Head. Image size 240x240.
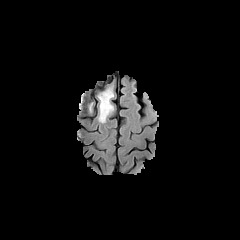
FLAIR MR.
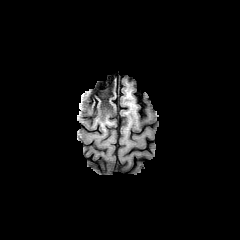
T1-weighted MR image.
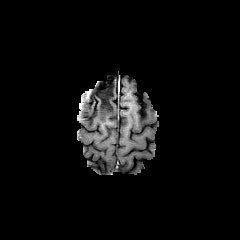
Post-contrast T1-weighted MRI.
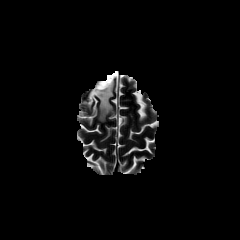
T2-weighted MR image of the same slice.
<segmentation>
  <edema>79, 95, 89, 111; 97, 87, 115, 120</edema>
  <non-enhancing_tumor_core>97, 84, 113, 105</non-enhancing_tumor_core>
</segmentation>